Slice 98 of 155
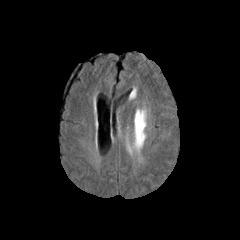
FLAIR MR image.
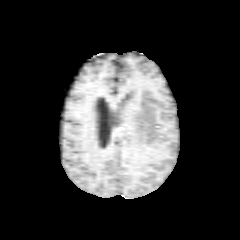
T1-weighted magnetic resonance of the same slice.
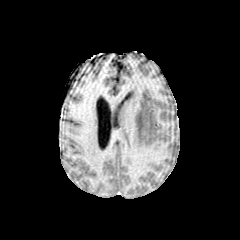
Post-contrast T1-weighted MR image.
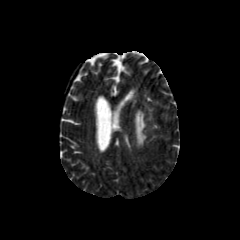
T2-weighted magnetic resonance.
The edema is located at (left=134, top=109, right=146, bottom=148).